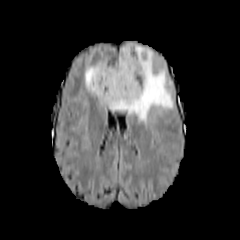
FLAIR MRI.
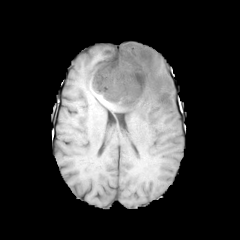
T1-weighted magnetic resonance of the same slice.
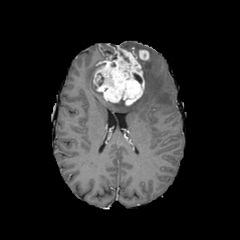
Post-contrast T1-weighted magnetic resonance of the same slice.
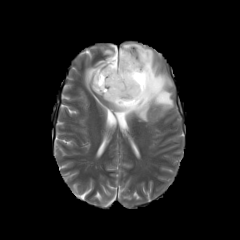
T2-weighted MR.
Head.
enhancing_tumor:
  - x1=93 y1=48 x2=144 y2=104
  - x1=138 y1=49 x2=148 y2=60
non-enhancing_tumor_core:
  - x1=133 y1=72 x2=141 y2=84
  - x1=136 y1=54 x2=144 y2=71
edema:
  - x1=85 y1=66 x2=103 y2=97
  - x1=103 y1=43 x2=173 y2=123